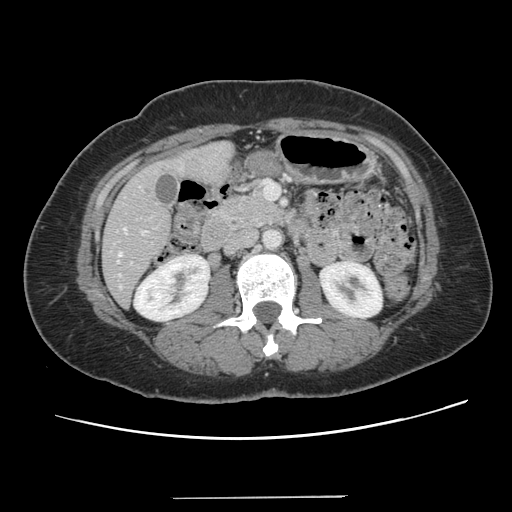

Abdomen | Computed tomography

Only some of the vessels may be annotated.
Hepatic vessel = 142, 230, 147, 233; 124, 228, 126, 234; 118, 274, 120, 276; 117, 260, 118, 262; 118, 253, 122, 256.